Computed tomography | 512x512
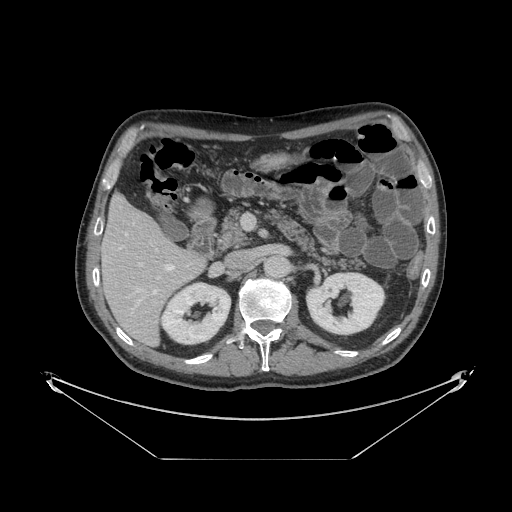
Findings:
- pancreas: 217:205:365:269